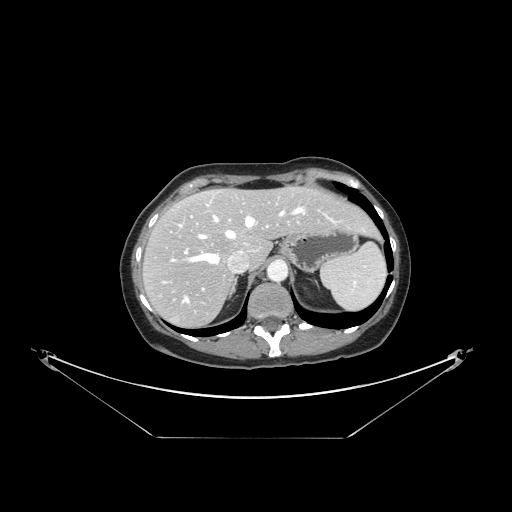

Computed tomography
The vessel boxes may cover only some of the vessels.
- hepatic vessel: left=200, top=235, right=204, bottom=237; left=226, top=231, right=234, bottom=237; left=246, top=217, right=253, bottom=225; left=295, top=209, right=302, bottom=211; left=215, top=217, right=216, bottom=219